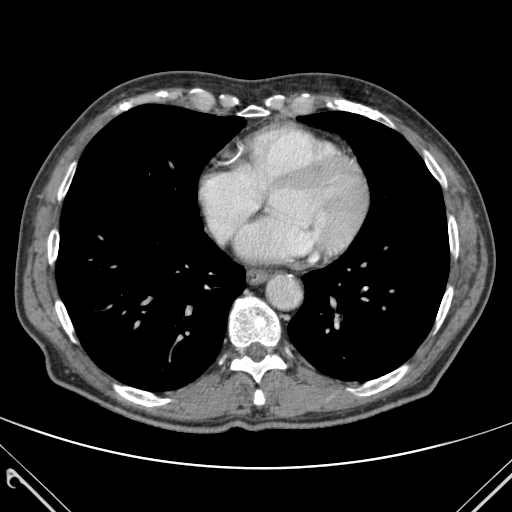
CT slice | Thorax

Lung at (288, 111, 449, 380), (56, 104, 245, 390).
Bone at (254, 390, 264, 404), (229, 297, 279, 347), (56, 297, 74, 341), (327, 100, 394, 126), (425, 152, 446, 185), (448, 217, 458, 256), (58, 163, 74, 204), (115, 386, 169, 406), (48, 224, 58, 265), (231, 355, 285, 381), (436, 287, 452, 328), (238, 105, 268, 116), (118, 102, 130, 110), (350, 366, 406, 395).